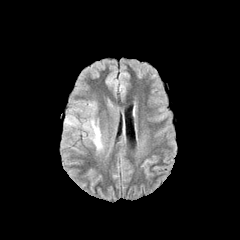
FLAIR magnetic resonance.
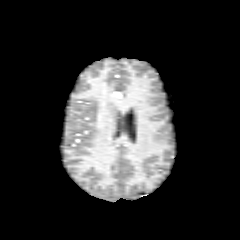
T1-weighted MR.
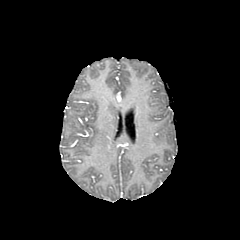
Same slice, post-contrast T1-weighted MR.
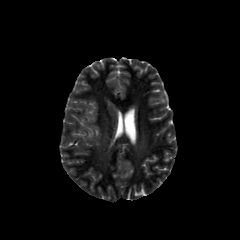
T2-weighted MR.
240x240
{"edema": ["[67, 116, 101, 147]"]}